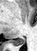
MR image
Annotated regions:
- posterior hippocampus: (13,37,24,45)